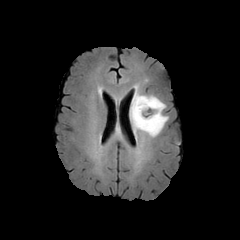
FLAIR MRI.
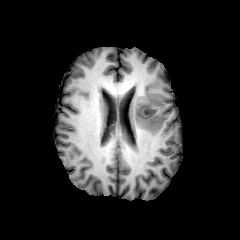
T1-weighted MR image.
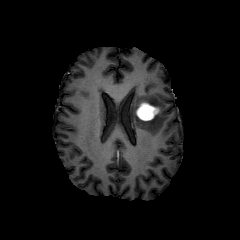
Post-contrast T1-weighted MR.
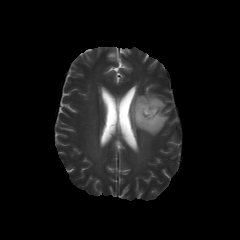
Same slice, T2-weighted MRI.
Segmented structures:
• enhancing tumor: 135,101,159,120
• edema: 130,84,168,140